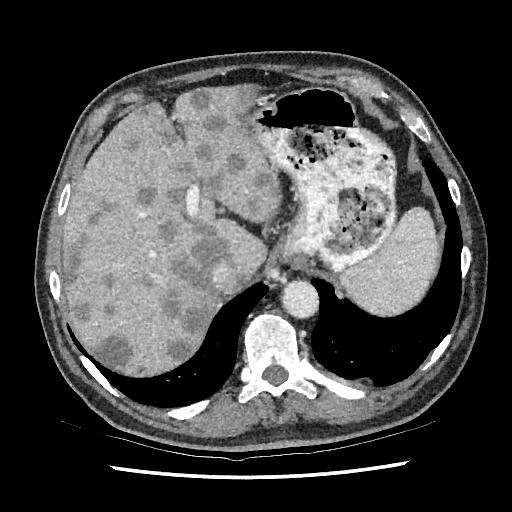
Computed tomography.

Liver at box=[186, 332, 205, 357]; box=[62, 85, 279, 374].
Largest 15 of 22 liver lesion regions at box=[254, 170, 275, 190]; box=[203, 154, 245, 194]; box=[201, 115, 226, 132]; box=[64, 237, 88, 287]; box=[90, 199, 115, 224]; box=[93, 335, 133, 367]; box=[127, 133, 140, 151]; box=[134, 187, 157, 207]; box=[168, 339, 189, 360]; box=[166, 186, 186, 210]; box=[163, 221, 235, 338]; box=[72, 302, 90, 320]; box=[195, 144, 214, 161]; box=[189, 90, 209, 109]; box=[158, 214, 178, 241].